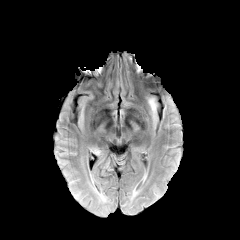
FLAIR MRI.
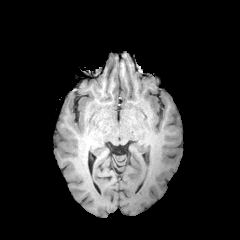
T1-weighted MRI of the same slice.
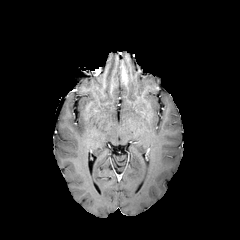
Post-contrast T1-weighted MRI.
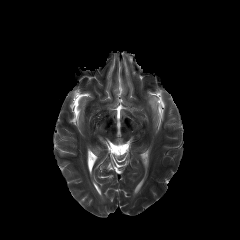
T2-weighted magnetic resonance.
Head.
Edema: bounding box box=[163, 98, 175, 115]; box=[148, 97, 157, 122].